T2-weighted MR.
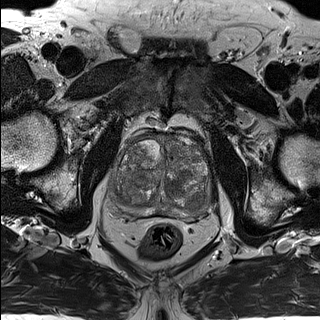
ADC MR.
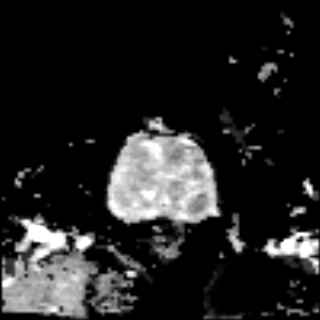
Pelvis | Image size 320x320
The prostate transition zone is bounded by x1=110, y1=133, x2=213, y2=210. The prostate peripheral zone appears at x1=110, y1=185, x2=213, y2=218.